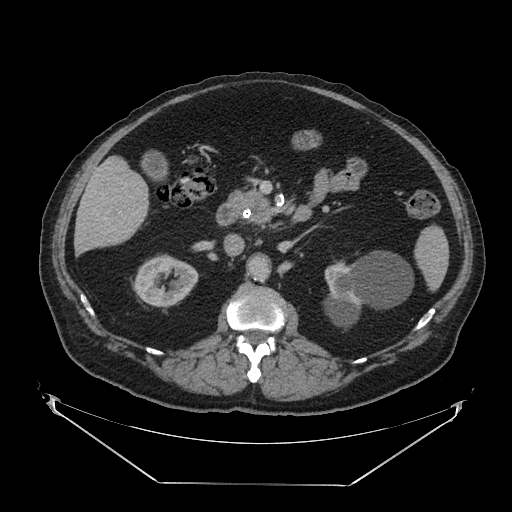
512x512 px, Abdomen, Computed tomography

pancreatic_tumor:
  - <box>252,199,266,215</box>
pancreas:
  - <box>230,191,272,221</box>